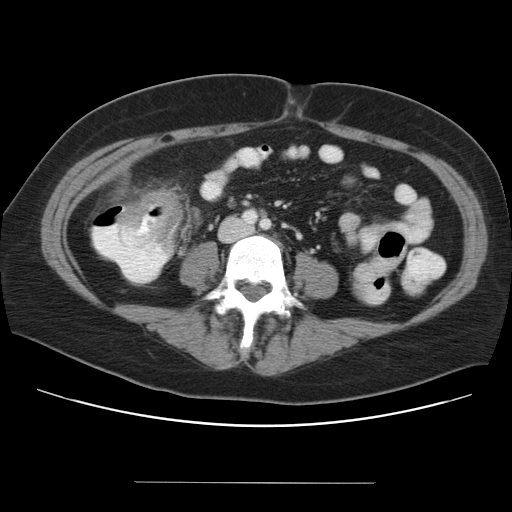 512x512 px | CT scan slice

Colon tumor at [117, 192, 179, 242].